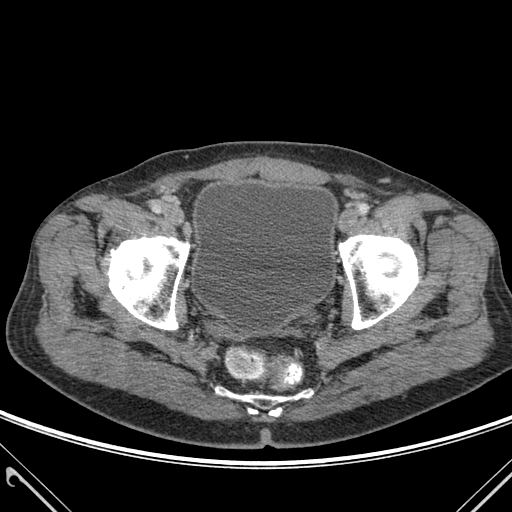
Image size 512x512; CT slice
Bone = l=215, t=388, r=312, b=402; l=269, t=408, r=281, b=416; l=108, t=236, r=189, b=329; l=339, t=235, r=418, b=329.
Urinary bladder = l=193, t=183, r=336, b=320.